Liver. Slice 306/654. Field of view 400x400 mm. CT image. 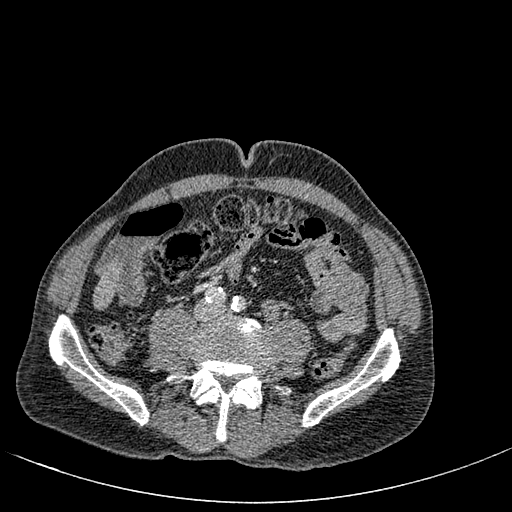 {
  "liver": [
    "bbox(93, 261, 118, 308)"
  ]
}